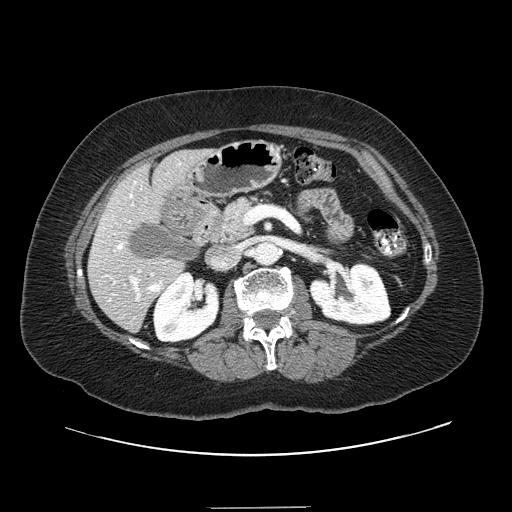
Abdomen; CT

Pancreas — (x1=209, y1=196, x2=259, y2=245).